240x240 px
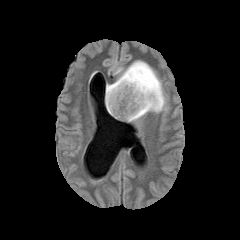
FLAIR magnetic resonance.
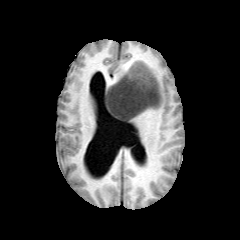
Same slice, T1-weighted MRI.
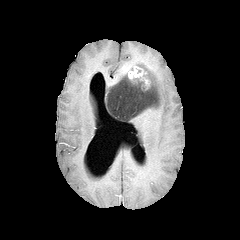
Post-contrast T1-weighted MR.
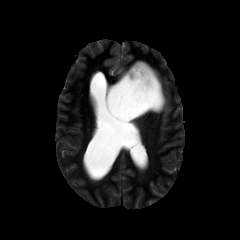
Same slice, T2-weighted MR image.
The enhancing tumor is bounded by region(123, 63, 151, 90). The non-enhancing tumor core lies within region(105, 72, 161, 122). The edema lies within region(105, 59, 168, 123).